Slice 94/605. Lower abdomen. Computed tomography. Field of view 434 mm wide, 1.00 mm slice spacing.
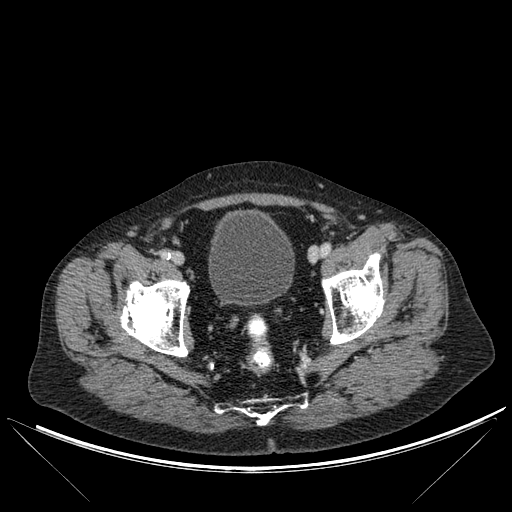
bone: box(322, 253, 384, 344); box(121, 279, 189, 356); box(215, 399, 307, 425) | urinary bladder: box(208, 209, 294, 306)